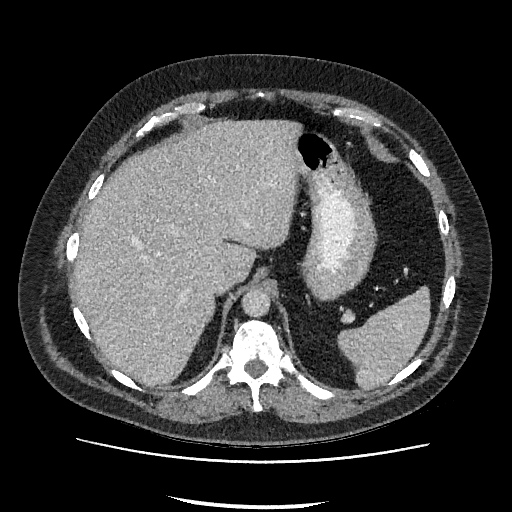

Abdomen. CT.

The liver appears at 76 120 298 385.